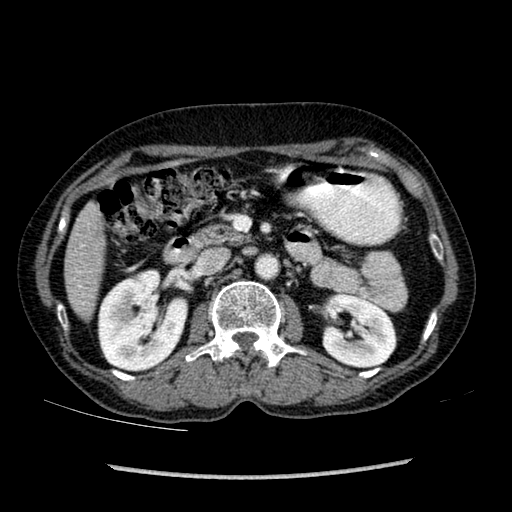
CT
2 kidney regions are located at 321 295 394 366, 99 271 186 370. The liver is located at 65 209 103 314.